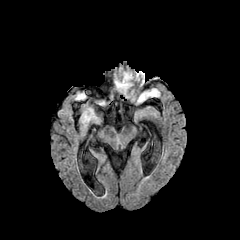
FLAIR magnetic resonance.
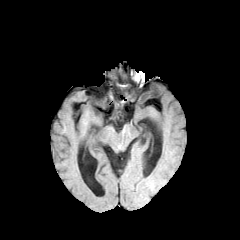
T1-weighted magnetic resonance of the same slice.
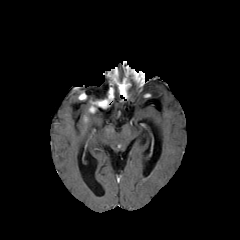
Post-contrast T1-weighted MRI.
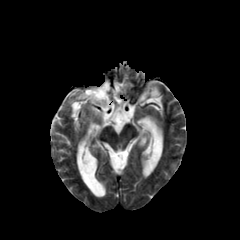
T2-weighted MR image.
Brain; 240x240
Annotated regions:
• enhancing tumor: rect(117, 74, 130, 95)
• edema: rect(125, 70, 142, 84); rect(114, 69, 124, 79); rect(136, 87, 159, 104)
• non-enhancing tumor core: rect(96, 100, 107, 105); rect(114, 75, 125, 90)